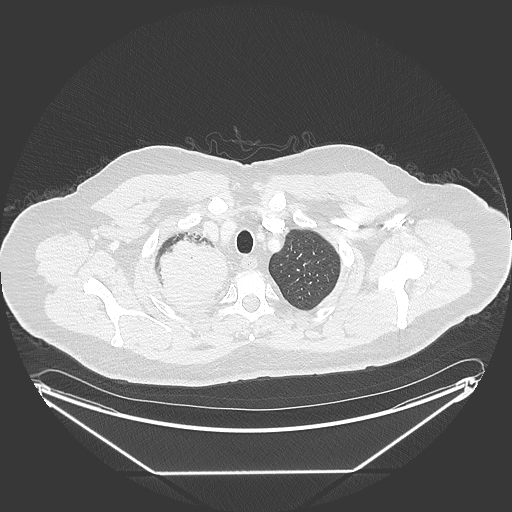
512x512 | CT | Thorax
The lung tumor is located at (154,232,227,310).